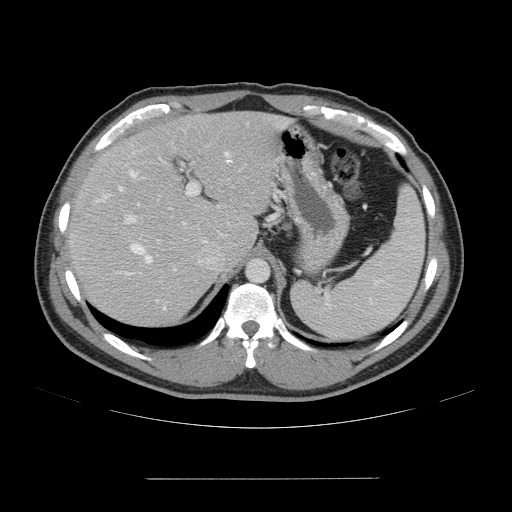

CT image, Liver
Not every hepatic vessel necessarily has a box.
* hepatic vessel (principal 15 of 16): x1=119, y1=187, x2=122, y2=190; x1=145, y1=256, x2=151, y2=262; x1=156, y1=299, x2=158, y2=301; x1=217, y1=231, x2=221, y2=234; x1=125, y1=215, x2=135, y2=223; x1=225, y1=152, x2=228, y2=155; x1=186, y1=183, x2=198, y2=195; x1=133, y1=151, x2=135, y2=153; x1=183, y1=222, x2=184, y2=224; x1=130, y1=170, x2=138, y2=177; x1=157, y1=240, x2=159, y2=242; x1=138, y1=203, x2=139, y2=205; x1=123, y1=272, x2=132, y2=274; x1=99, y1=194, x2=107, y2=201; x1=131, y1=244, x2=144, y2=253